Field of view 32 mm wide, 1.00 mm slice spacing | Slice 7/38 | MRI 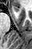

anterior_hippocampus:
  - region(14, 6, 18, 11)